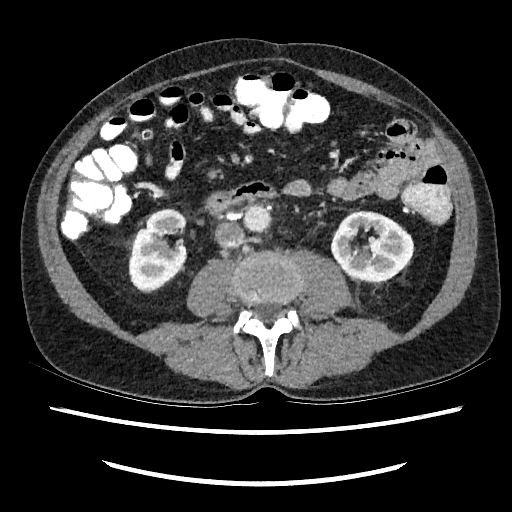 Computed tomography. kidney: box(332, 212, 412, 281); box(130, 210, 185, 289)